Pelvis | CT image | Slice 81 of 519 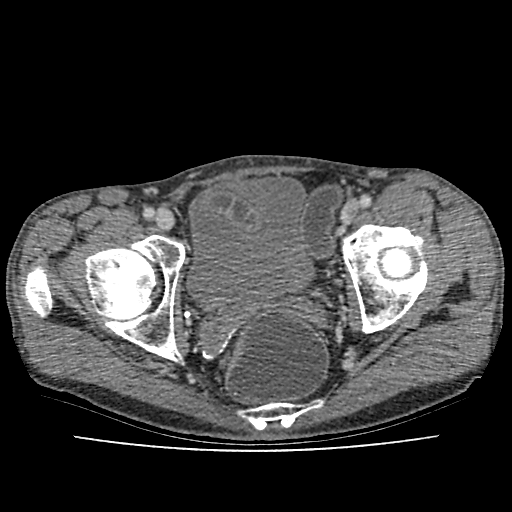 The urinary bladder is located at (186, 175, 315, 308).